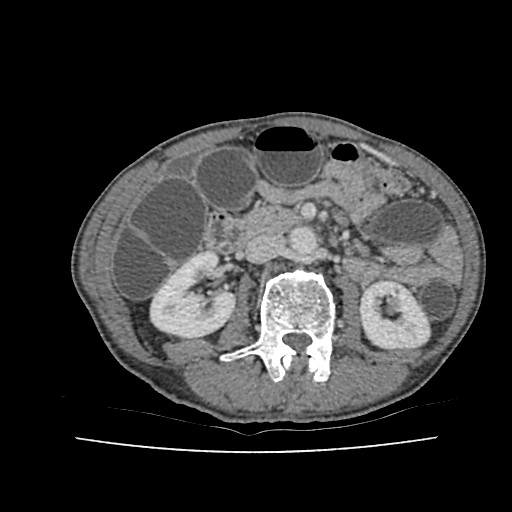 CT scan slice; Image size 512x512

kidney: (x1=360, y1=282, x2=429, y2=348), (x1=151, y1=252, x2=234, y2=337)